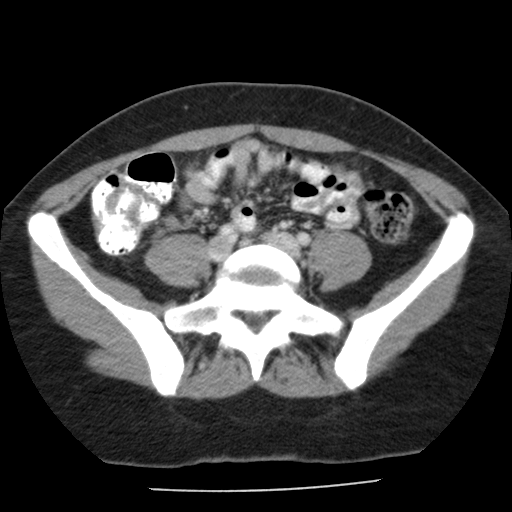
CT, 512x512 px
Colon tumor — box(106, 177, 142, 224).